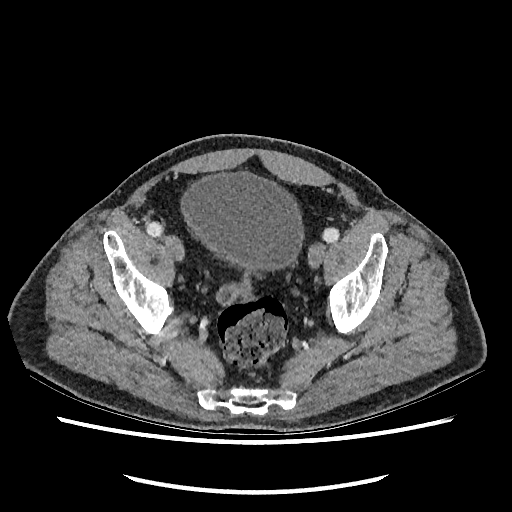 CT scan slice | Pelvis | Image size 512x512

<segmentation>
  <urinary_bladder>182:171:304:274</urinary_bladder>
</segmentation>